CT scan slice; Slice 151/917 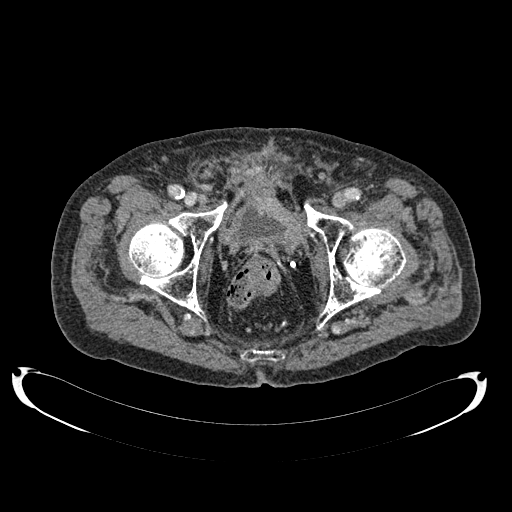

Urinary bladder: 238,211,285,239.